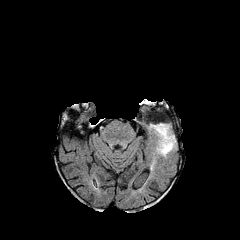
FLAIR MRI.
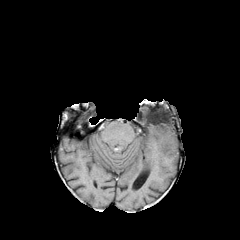
Same slice, T1-weighted MRI.
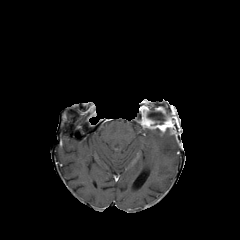
Post-contrast T1-weighted MR image.
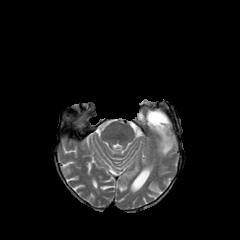
T2-weighted MR image of the same slice.
Image size 240x240
Enhancing tumor: bounding box <box>144,120,171,134</box>.
Non-enhancing tumor core: bounding box <box>138,102,175,135</box>.
Edema: bounding box <box>153,131,176,157</box>.